FLAIR magnetic resonance.
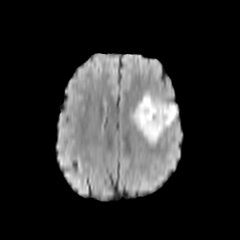
T1-weighted magnetic resonance.
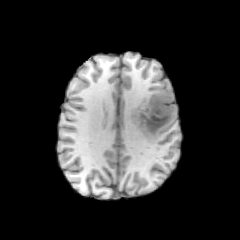
Post-contrast T1-weighted MR image.
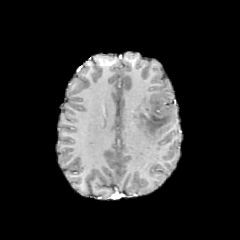
T2-weighted magnetic resonance.
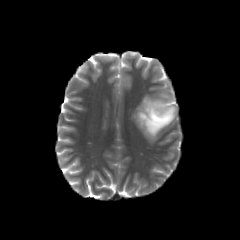
Head
Findings:
• edema: (left=132, top=93, right=178, bottom=143)
• non-enhancing tumor core: (left=140, top=91, right=174, bottom=133)